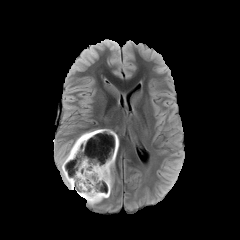
FLAIR MR image.
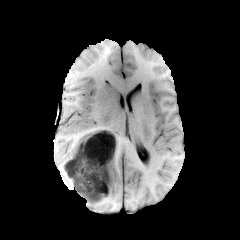
T1-weighted magnetic resonance.
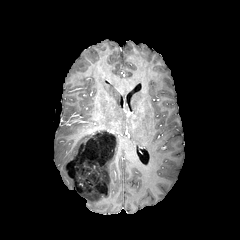
Post-contrast T1-weighted MRI.
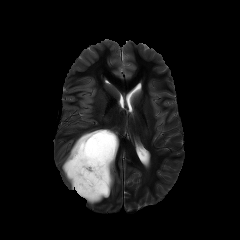
T2-weighted magnetic resonance.
240x240
{
  "non-enhancing_tumor_core": [
    "<box>64,129,114,199</box>"
  ],
  "edema": [
    "<box>62,141,75,188</box>",
    "<box>108,162,114,179</box>",
    "<box>77,180,113,204</box>",
    "<box>108,134,116,163</box>"
  ]
}